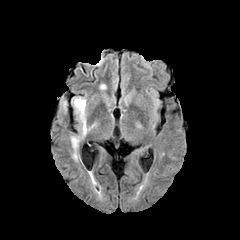
FLAIR MR.
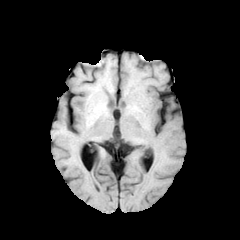
T1-weighted MRI of the same slice.
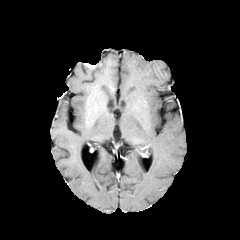
Post-contrast T1-weighted MRI of the same slice.
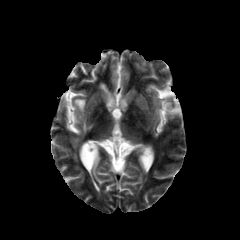
T2-weighted MR image of the same slice.
Head
The edema is bounded by 71:95:95:158.